Liver | CT image | Slice 104 of 120 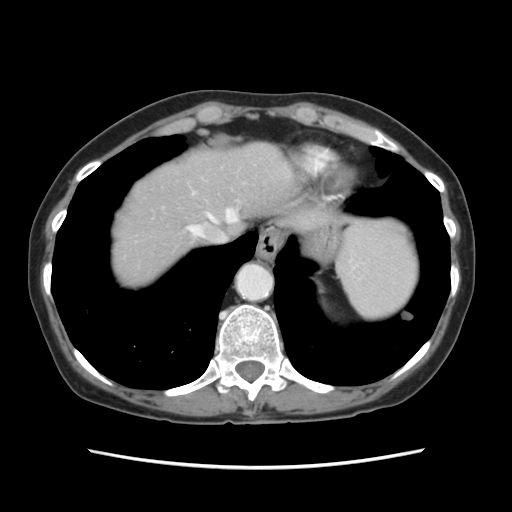
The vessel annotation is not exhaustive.
Hepatic vessel: bounding box (189,228,195,234), (226,210,235,222), (209,216,215,221).